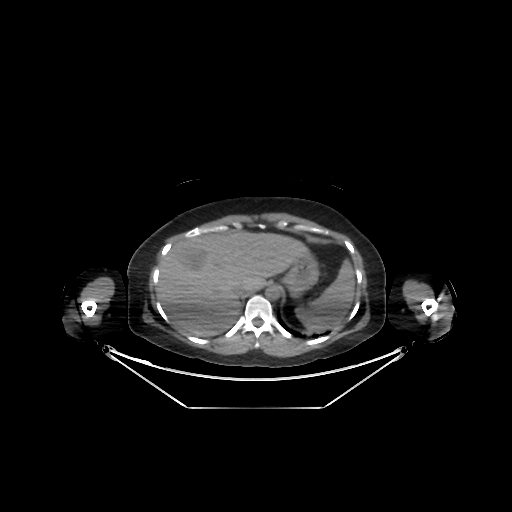 Computed tomography. Liver.
The liver is bounded by box=[155, 226, 304, 336].